Slice index 4, Prostate, Image size 320x320
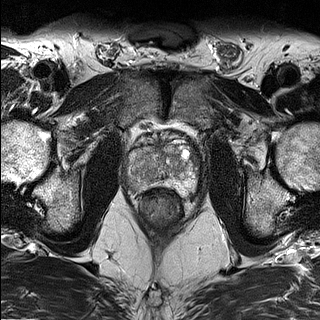
T2-weighted MR.
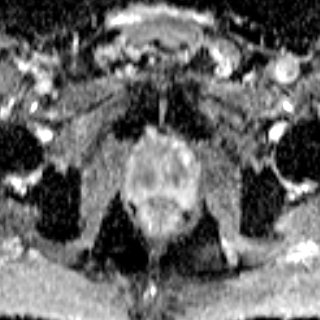
ADC MRI of the same slice.
Segmented structures:
• prostate transition zone: x1=129 y1=140 x2=196 y2=180
• prostate peripheral zone: x1=129 y1=170 x2=196 y2=193